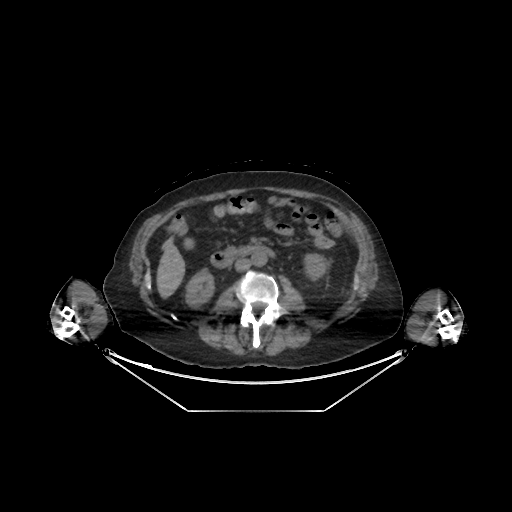
CT slice, 512x512 px, Liver
kidney:
  - 181,267,216,309
  - 299,252,331,289
liver:
  - 184,239,193,248
  - 157,238,184,297